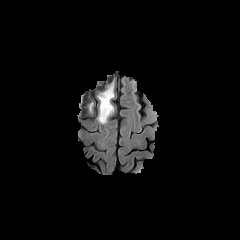
FLAIR MRI.
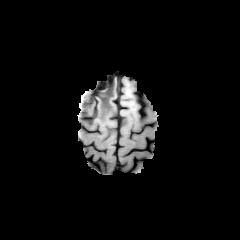
Same slice, T1-weighted MRI.
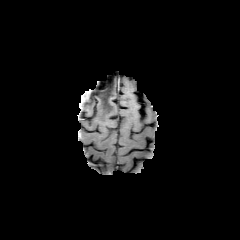
Post-contrast T1-weighted MR.
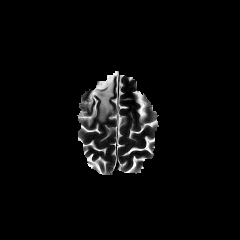
T2-weighted MR.
Head
<segmentation>
  <edema>x1=96, y1=81, x2=114, y2=123</edema>
</segmentation>